Slice 34/63, CT 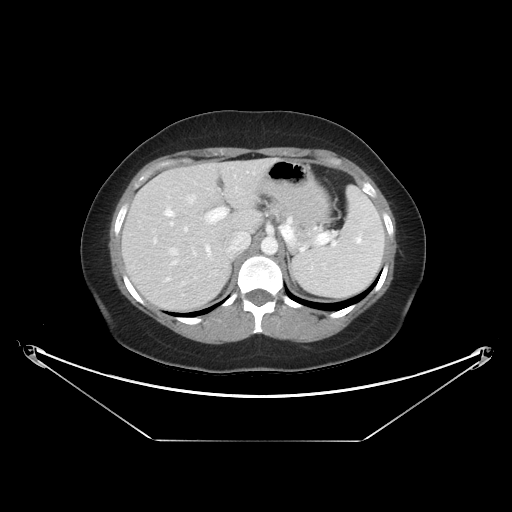 {"pancreatic_tumor": ["region(305, 222, 318, 236)"], "pancreas": ["region(293, 219, 315, 243)"]}